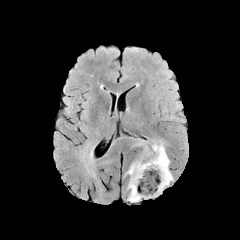
FLAIR magnetic resonance.
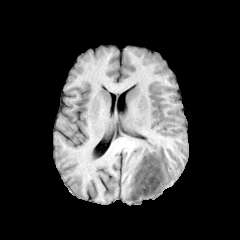
T1-weighted MR.
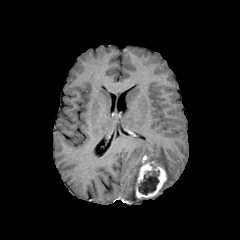
Post-contrast T1-weighted MR.
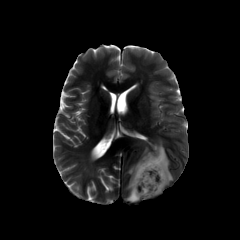
T2-weighted MR.
Head
The non-enhancing tumor core is located at 138:175:159:194. The enhancing tumor is located at 135:154:167:198. 2 edema regions are located at 126:160:141:202, 145:142:173:193.